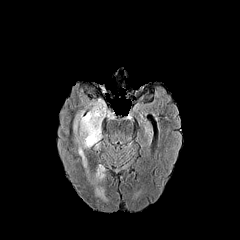
FLAIR MR image.
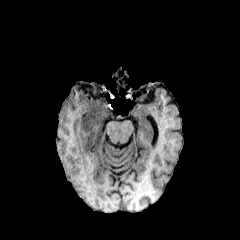
T1-weighted MR image.
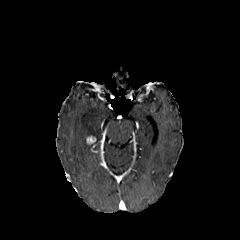
Same slice, post-contrast T1-weighted MR image.
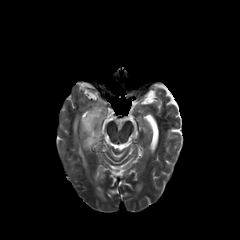
T2-weighted MRI.
Head | 240x240 px
{"enhancing_tumor": ["(x1=86, y1=136, x2=95, y2=144)"], "edema": ["(x1=97, y1=190, x2=104, y2=198)", "(x1=96, y1=165, x2=105, y2=180)", "(x1=73, y1=99, x2=110, y2=167)"]}